512x512. Field of view 395x395 mm. Liver. CT image.

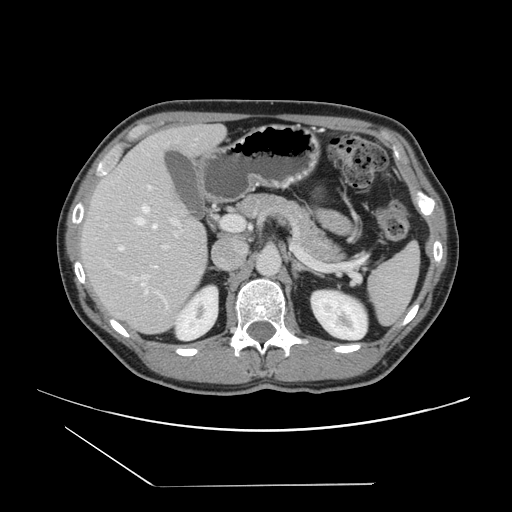

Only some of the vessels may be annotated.
10 hepatic vessel regions appear at <box>144,220,144,223</box>, <box>144,278,146,281</box>, <box>195,138,196,141</box>, <box>163,245,166,245</box>, <box>137,217,140,217</box>, <box>142,283,145,286</box>, <box>177,223,182,230</box>, <box>134,218,135,221</box>, <box>107,265,121,273</box>, <box>166,305,167,309</box>.